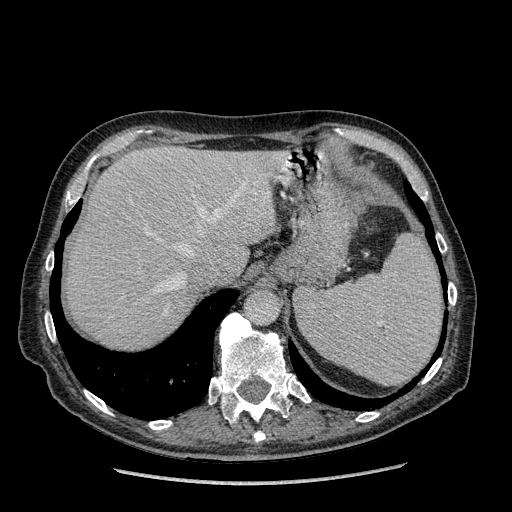

CT slice; Abdomen

The liver lies within l=68, t=146, r=285, b=350.